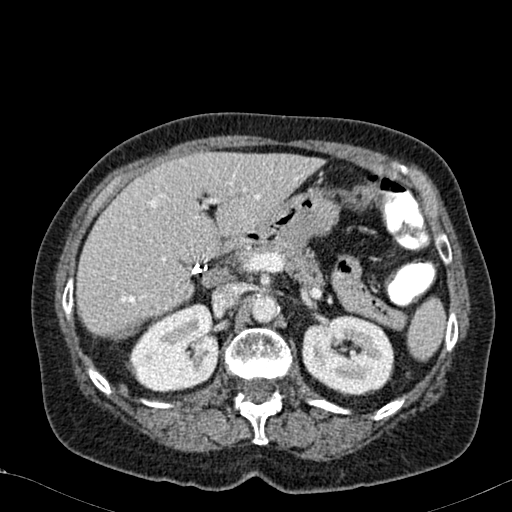
CT scan slice. 512x512 px. liver:
  - [77,152,323,336]
kidney:
  - [130,304,218,391]
  - [302,316,392,394]